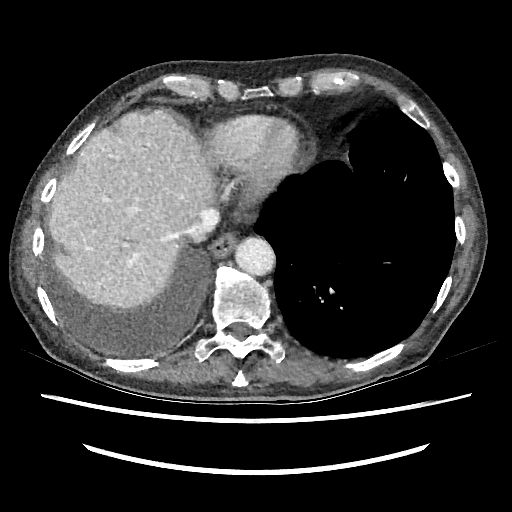 512x512 | CT image
Liver — l=49, t=112, r=214, b=307.